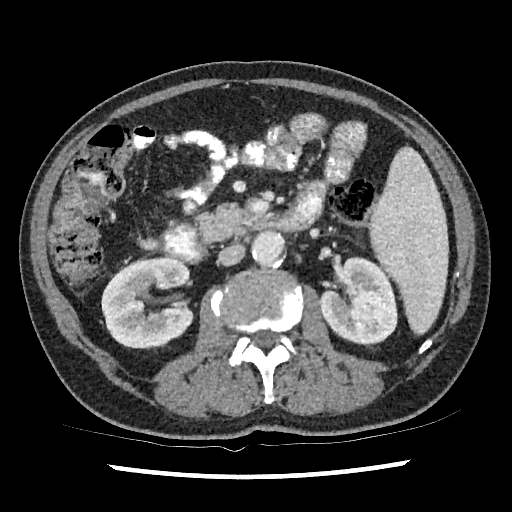 CT
2 kidney regions are located at {"x1": 102, "y1": 257, "x2": 192, "y2": 347}, {"x1": 318, "y1": 258, "x2": 396, "y2": 343}.